Image size 512x512 | CT image
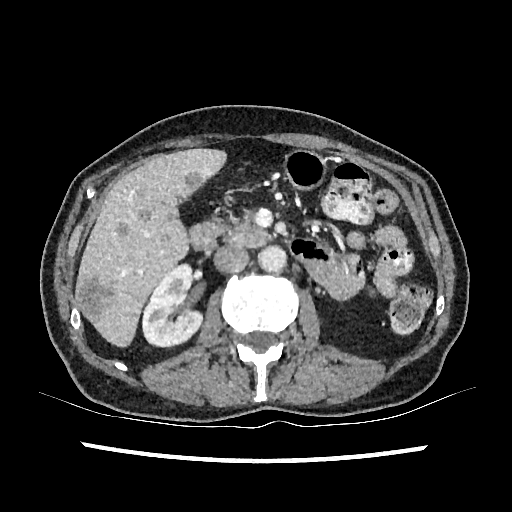 Liver lesion at x1=117 y1=223 x2=127 y2=235, x1=76 y1=279 x2=114 y2=317, x1=184 y1=172 x2=204 y2=191, x1=166 y1=214 x2=177 y2=220, x1=136 y1=188 x2=145 y2=196, x1=139 y1=210 x2=151 y2=222.
Kidney at x1=143 y1=265 x2=202 y2=346.
Liver at x1=76 y1=149 x2=225 y2=345.